FLAIR MR image.
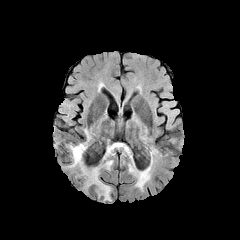
T1-weighted MR image.
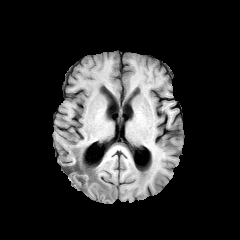
Post-contrast T1-weighted MRI.
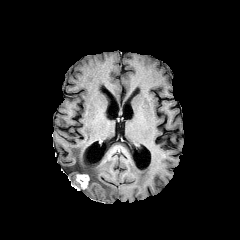
T2-weighted MR.
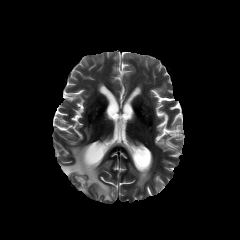
Head; 240x240
Edema — [102,144,115,159], [128,154,151,187], [68,144,88,167], [91,160,113,200].
Non-enhancing tumor core — [64,159,92,185].
Enhancing tumor — [76,174,88,187].